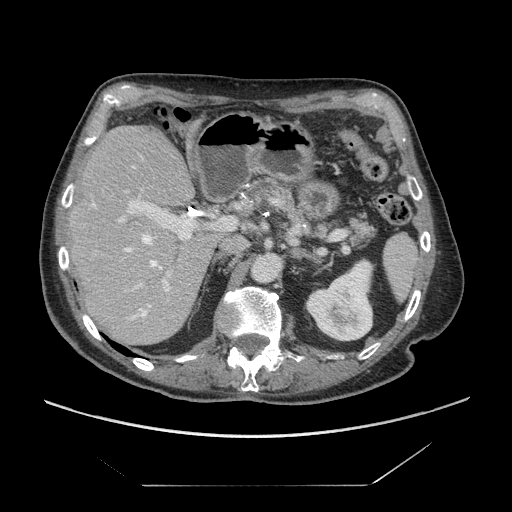 CT slice
The pancreas is at 224 177 382 247.